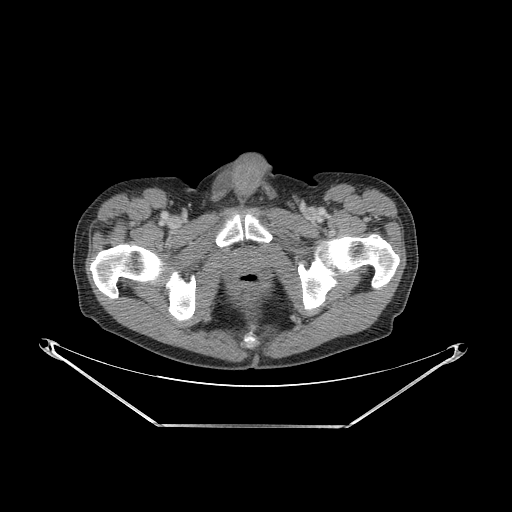
CT image

Bone — region(90, 244, 162, 297); region(298, 235, 399, 309); region(216, 214, 272, 246); region(166, 272, 195, 320).